MR image
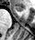

The anterior hippocampus is bounded by (14,6,23,11).